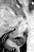
Image size 34x52; MRI slice
posterior_hippocampus:
  - {"x1": 11, "y1": 35, "x2": 25, "y2": 45}